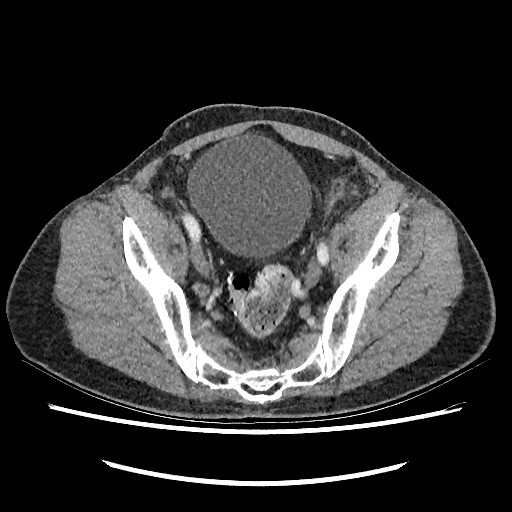 Computed tomography | Pelvis | 512x512
Urinary bladder = 187 131 311 259.